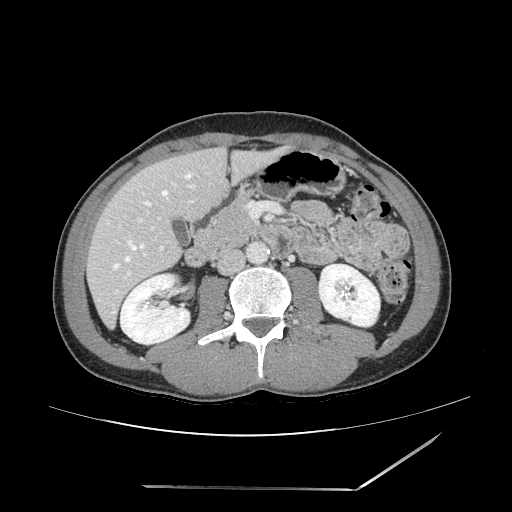 CT

Findings:
• pancreas: x1=197, y1=197, x2=256, y2=254